512x512; Field of view 370 mm wide, 5.00 mm slice spacing; Slice 21/34; Computed tomography

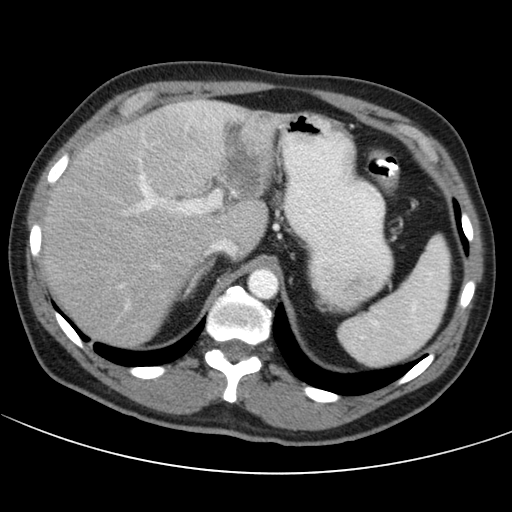 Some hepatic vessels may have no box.
3 hepatic vessel regions are located at 207,190,220,204; 137,175,159,210; 180,201,203,211. The liver tumor is located at 215,121,267,201.